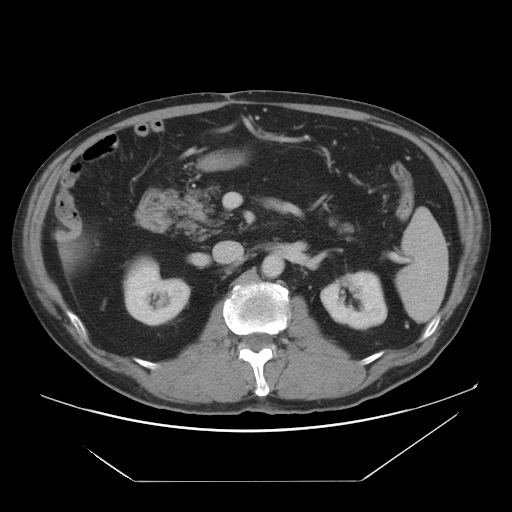
CT slice

- kidney: bbox(126, 264, 187, 324); bbox(321, 273, 385, 327)
- liver: bbox(59, 213, 81, 260)